Slice index 440; Computed tomography; Field of view 382x382 mm
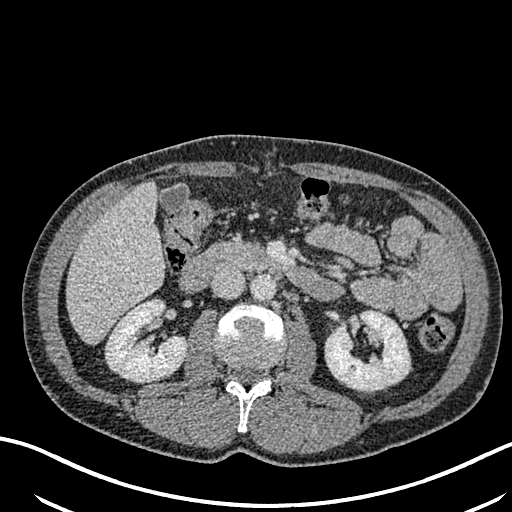
Segmented structures:
- liver: left=67, top=181, right=163, bottom=342
- kidney: left=106, top=300, right=186, bottom=381; left=325, top=311, right=409, bottom=389